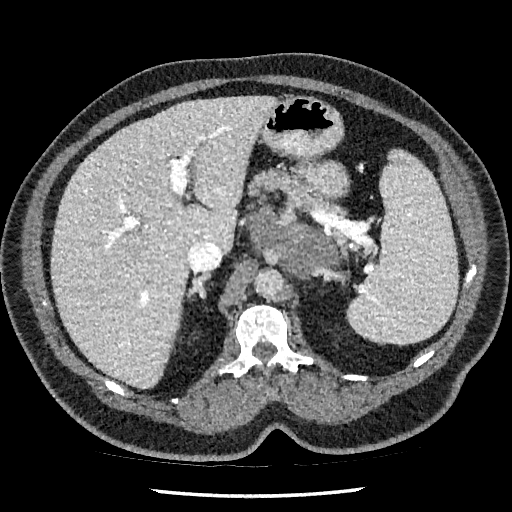

CT slice.
The liver is at box(51, 97, 275, 387).